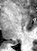
MR
Posterior hippocampus: x1=8, y1=40, x2=17, y2=43.